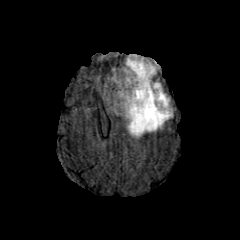
FLAIR magnetic resonance.
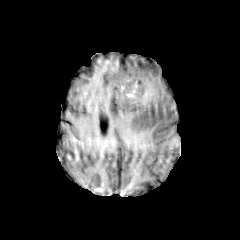
T1-weighted MR of the same slice.
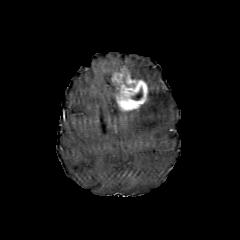
Post-contrast T1-weighted MR image of the same slice.
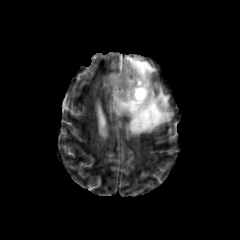
Same slice, T2-weighted magnetic resonance.
<segmentation>
  <enhancing_tumor>[112,67,148,111]</enhancing_tumor>
  <non-enhancing_tumor_core>[134,89,142,99]</non-enhancing_tumor_core>
  <edema>[118,55,172,137]</edema>
</segmentation>